Brain, Field of view 240 mm wide, 1.00 mm slice spacing
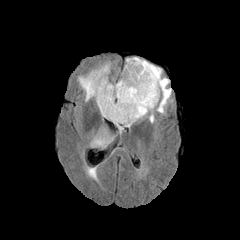
FLAIR MR.
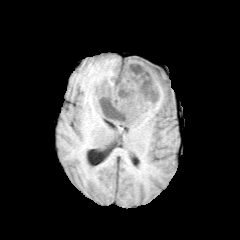
T1-weighted magnetic resonance.
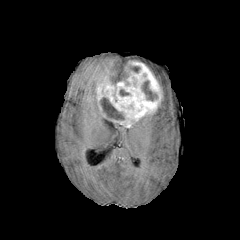
Same slice, post-contrast T1-weighted magnetic resonance.
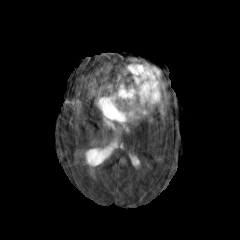
Same slice, T2-weighted magnetic resonance.
{
  "non-enhancing_tumor_core": [
    "(142,81,157,101)",
    "(101,97,124,119)",
    "(129,65,140,73)",
    "(119,89,131,96)"
  ],
  "enhancing_tumor": [
    "(95,60,163,127)"
  ],
  "edema": [
    "(92,124,113,147)",
    "(78,63,111,108)",
    "(118,57,172,116)",
    "(116,124,125,134)"
  ]
}